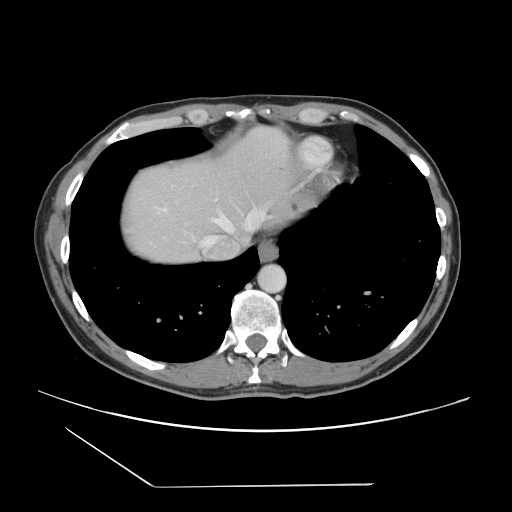 Computed tomography

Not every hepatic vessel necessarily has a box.
5 hepatic vessel regions are bounded by 214, 199, 216, 200; 157, 207, 166, 211; 207, 236, 211, 237; 211, 213, 232, 231; 245, 208, 268, 229.